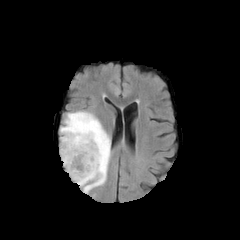
FLAIR MRI.
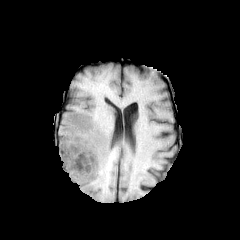
Same slice, T1-weighted MR image.
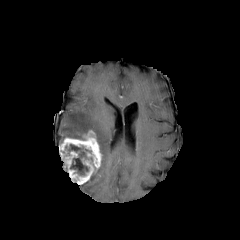
Post-contrast T1-weighted MRI.
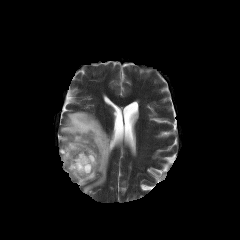
T2-weighted MR image.
240x240 px. Head.
Edema: x1=60, y1=111, x2=110, y2=193.
Non-enhancing tumor core: x1=70, y1=158, x2=88, y2=173.
Enhancing tumor: x1=59, y1=130, x2=102, y2=184.